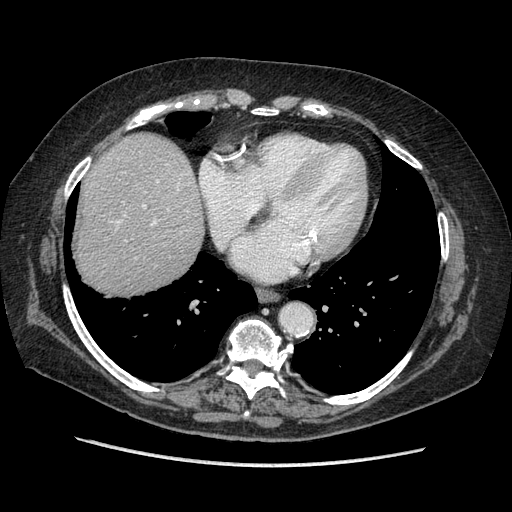
Abdomen. CT scan slice.

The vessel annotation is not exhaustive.
Findings:
- hepatic vessel: region(142, 205, 144, 206); region(152, 220, 155, 223)